512x512 px. CT slice.

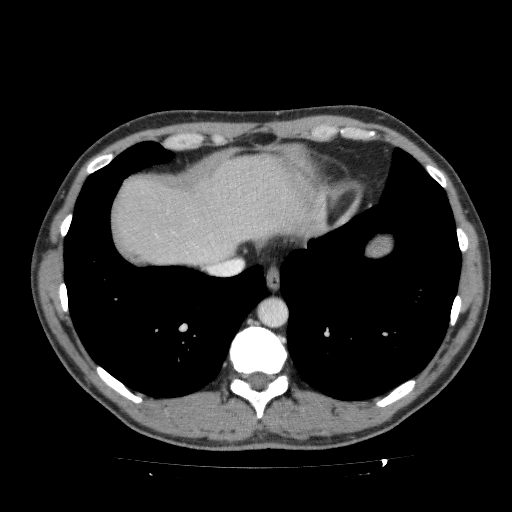

Liver at 111,151,323,267.